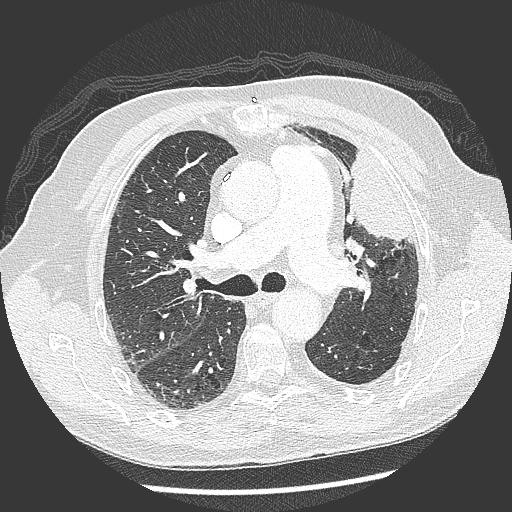

CT image
The lung tumor is bounded by <bbox>349, 149, 412, 242</bbox>.